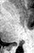

Hippocampus, 34x53, MR image
posterior_hippocampus:
  - 12, 44, 18, 46